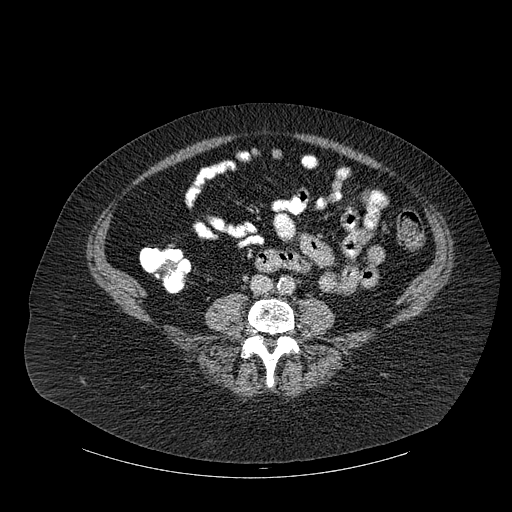

CT image, 512x512 px

bone: x1=242 y1=299 x2=299 y2=386